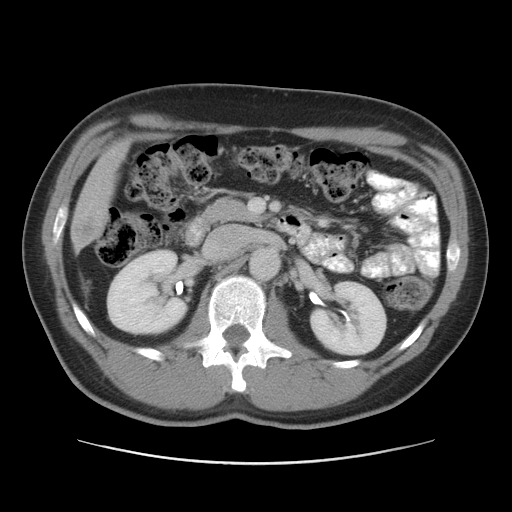
Abdomen, CT slice

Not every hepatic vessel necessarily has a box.
Findings:
• liver tumor: [x1=73, y1=214, x2=99, y2=240]